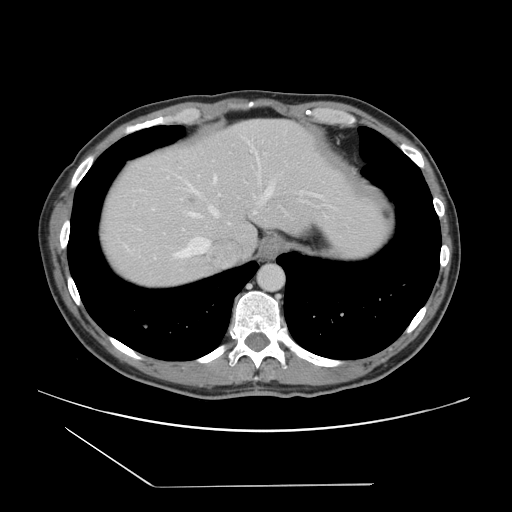 CT scan slice | Liver | 512x512

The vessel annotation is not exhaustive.
The liver tumor is bounded by l=184, t=194, r=200, b=206. 11 hepatic vessel regions appear at l=186, t=181, r=194, b=192; l=209, t=206, r=217, b=215; l=209, t=242, r=209, b=245; l=250, t=144, r=258, b=162; l=309, t=193, r=322, b=198; l=214, t=175, r=215, b=181; l=299, t=190, r=305, b=194; l=264, t=187, r=272, b=198; l=194, t=254, r=197, b=254; l=188, t=213, r=196, b=216; l=193, t=239, r=201, b=246.